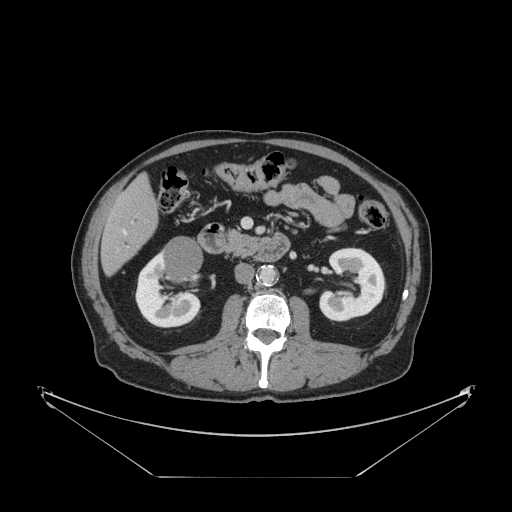 CT; Liver

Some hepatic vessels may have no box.
The hepatic vessel is bounded by region(122, 230, 125, 234).